Slice index 362; Image size 512x512; Computed tomography 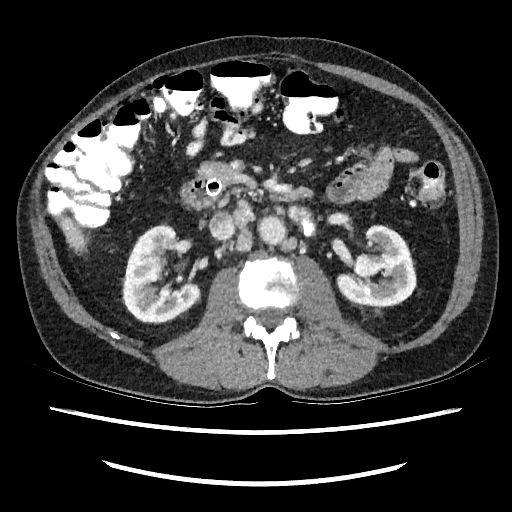
* liver: box(62, 218, 86, 248)
* kidney: box(124, 226, 198, 322); box(338, 226, 415, 305)